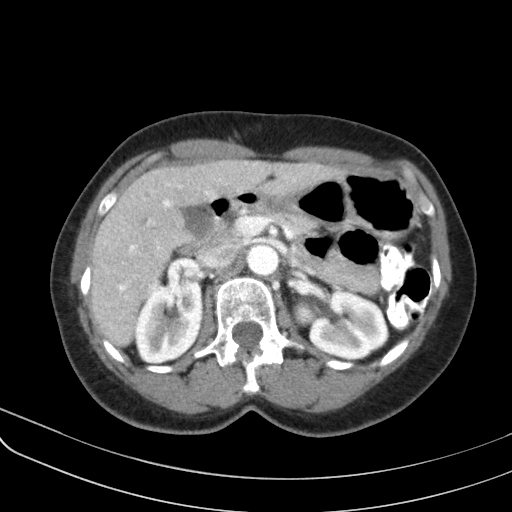 CT scan slice.
<segmentation>
  <pancreas>268,212,318,239</pancreas>
</segmentation>